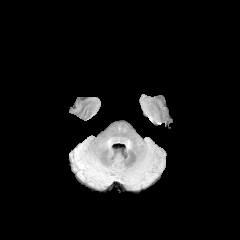
FLAIR magnetic resonance.
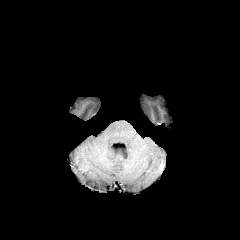
T1-weighted magnetic resonance.
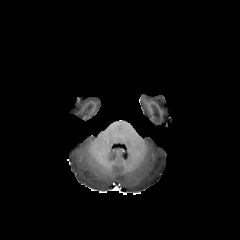
Same slice, post-contrast T1-weighted magnetic resonance.
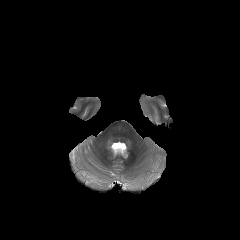
Same slice, T2-weighted MR.
240x240 px
Edema: bounding box rect(129, 176, 151, 185); rect(86, 174, 99, 183).